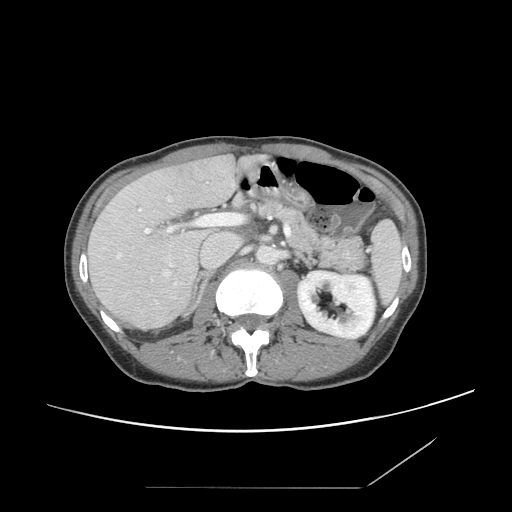

512x512 px; CT scan slice
The pancreas is located at 258 199 368 275.